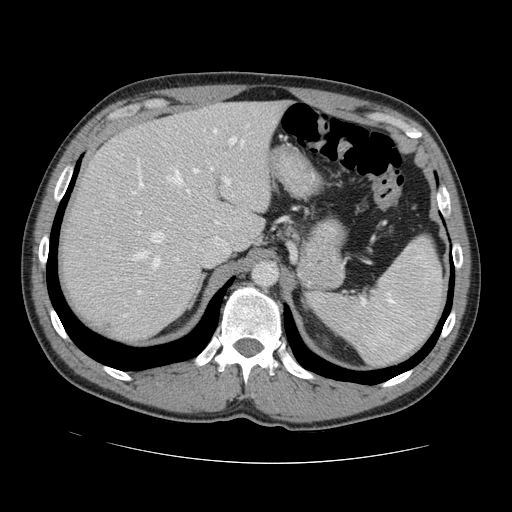 CT image; Image size 512x512; Abdomen
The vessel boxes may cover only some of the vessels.
Findings:
* hepatic vessel (principal 15 of 29): (left=166, top=217, right=169, bottom=220), (left=133, top=249, right=147, bottom=259), (left=109, top=194, right=113, bottom=197), (left=186, top=190, right=190, bottom=195), (left=152, top=257, right=160, bottom=267), (left=228, top=136, right=243, bottom=147), (left=165, top=167, right=182, bottom=185), (left=222, top=177, right=229, bottom=187), (left=193, top=169, right=197, bottom=172), (left=130, top=190, right=135, bottom=193), (left=136, top=211, right=139, bottom=214), (left=135, top=157, right=142, bottom=188), (left=151, top=232, right=163, bottom=242), (left=210, top=168, right=213, bottom=171), (left=174, top=257, right=178, bottom=260)